Slice 70/155; Brain
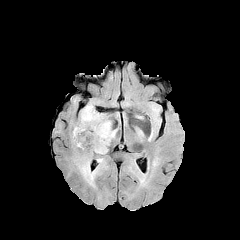
FLAIR MR image.
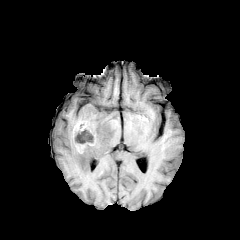
T1-weighted MRI of the same slice.
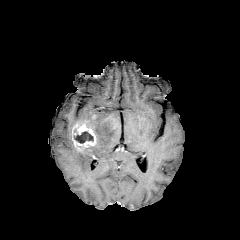
Same slice, post-contrast T1-weighted MR image.
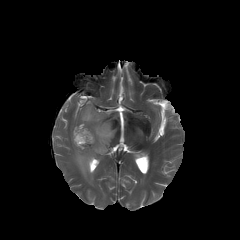
T2-weighted MR image.
Enhancing tumor: left=72, top=123, right=96, bottom=150.
Non-enhancing tumor core: left=74, top=132, right=93, bottom=142.
Edema: left=75, top=154, right=105, bottom=187; left=80, top=100, right=117, bottom=154.